Slice 57 of 155
FLAIR MRI.
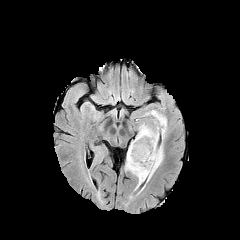
T1-weighted magnetic resonance.
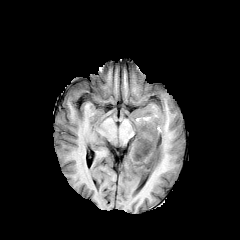
Post-contrast T1-weighted MR image.
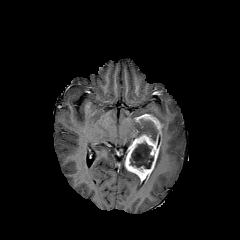
T2-weighted magnetic resonance.
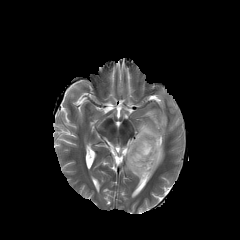
2 enhancing tumor regions appear at l=137, t=114, r=161, b=133; l=125, t=134, r=160, b=182. 2 edema regions appear at l=135, t=121, r=156, b=137; l=145, t=110, r=167, b=183. 2 non-enhancing tumor core regions are bounded by l=129, t=141, r=154, b=169; l=144, t=129, r=160, b=148.